MR. Heart.
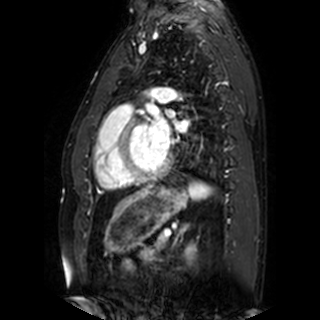

3 left atrium regions are bounded by <box>166,109,174,118</box>, <box>148,113,169,151</box>, <box>174,122,186,132</box>.